FLAIR MR.
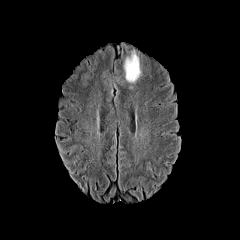
T1-weighted MR image.
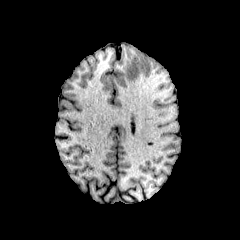
Post-contrast T1-weighted MR.
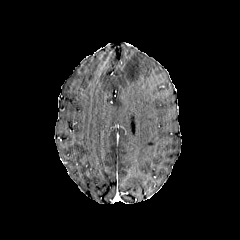
T2-weighted MR.
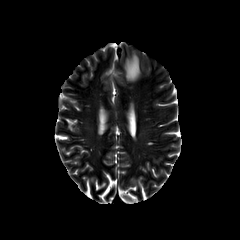
Head
edema:
  - [x1=124, y1=51, x2=141, y2=82]